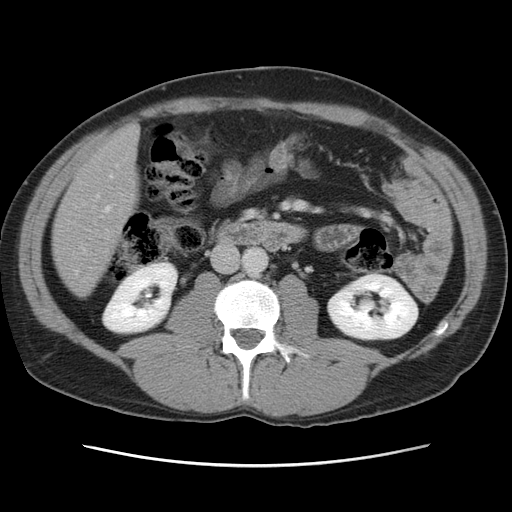

Liver. Image size 512x512. Computed tomography.

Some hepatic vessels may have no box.
Hepatic vessel: bounding box (76,270,79,273), (110,174,112,177), (82,247,85,252), (104,206,110,212).